FLAIR MR image.
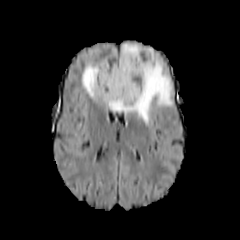
T1-weighted magnetic resonance.
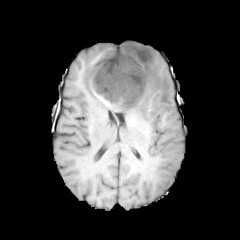
Post-contrast T1-weighted MR image.
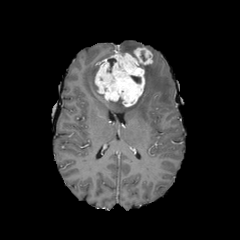
T2-weighted magnetic resonance.
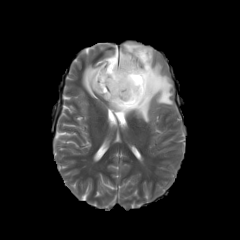
240x240
Annotated regions:
* edema: 82,47,172,124; 120,43,145,53
* enhancing tumor: 94,48,152,106
* non-enhancing tumor core: 108,58,116,68; 111,98,124,107; 130,75,141,83